FLAIR MR image.
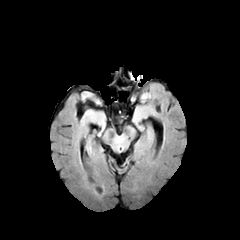
T1-weighted MRI.
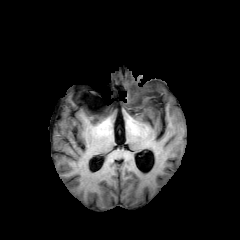
Post-contrast T1-weighted magnetic resonance.
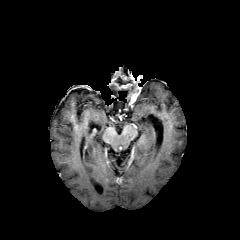
T2-weighted magnetic resonance.
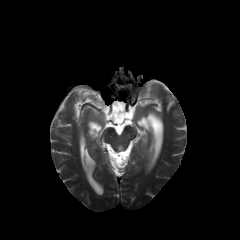
Head; Image size 240x240
<segmentation>
  <edema>box(147, 126, 153, 148); box(141, 88, 156, 103); box(135, 139, 145, 150); box(133, 106, 146, 130)</edema>
</segmentation>